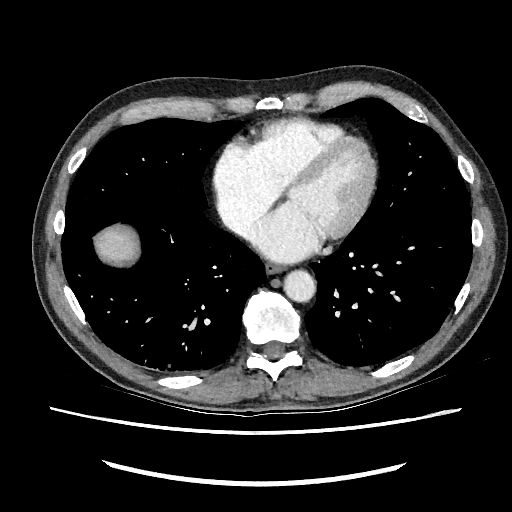
Computed tomography

The liver is located at {"x1": 95, "y1": 226, "x2": 134, "y2": 261}.